Pelvis. 512x512. CT slice.

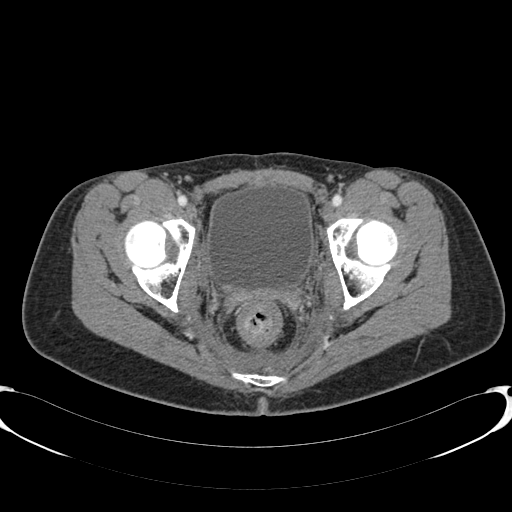

Urinary bladder = bbox(209, 186, 310, 288).